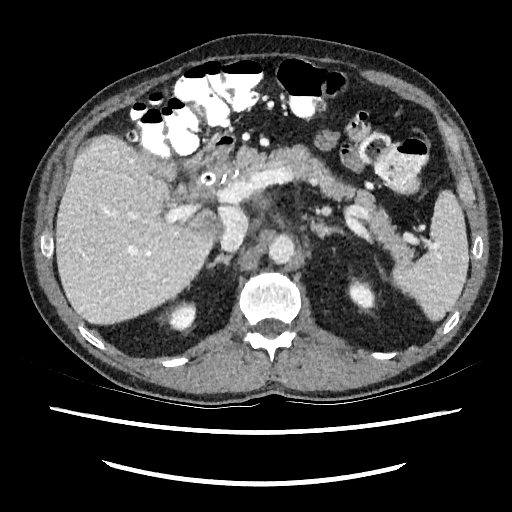 CT slice
<segmentation>
  <hepatic_lesion>box(196, 214, 220, 237)</hepatic_lesion>
  <kidney>box(171, 308, 194, 328); box(351, 286, 372, 307)</kidney>
  <liver>box(56, 136, 217, 323)</liver>
</segmentation>